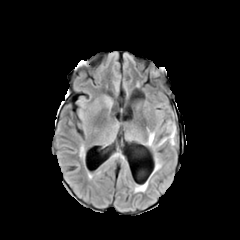
FLAIR MRI.
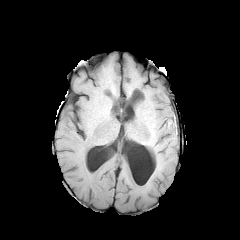
Same slice, T1-weighted MRI.
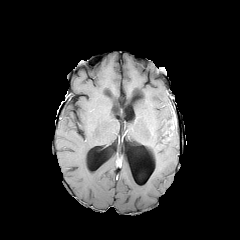
Post-contrast T1-weighted MR image of the same slice.
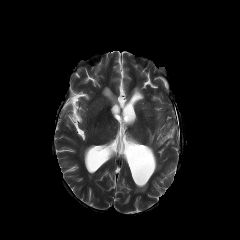
T2-weighted MR.
edema: 146:132:154:147, 135:180:148:192, 154:154:161:172, 158:131:167:146